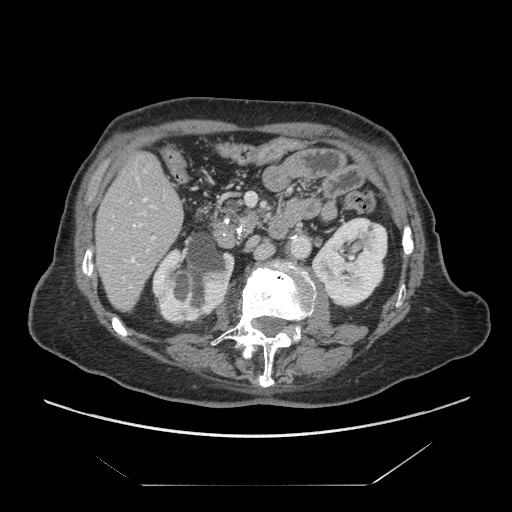
CT slice. Abdomen. The pancreatic tumor is at <box>240,213,262,236</box>. The pancreas is located at <box>209,197,263,240</box>.